Slice 96/155
FLAIR MR.
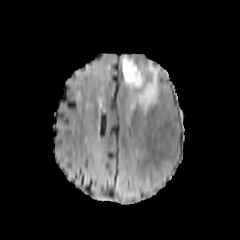
T1-weighted MR.
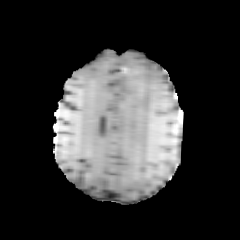
Post-contrast T1-weighted MR.
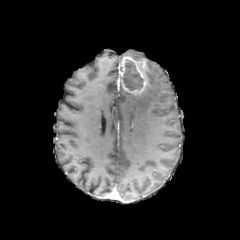
T2-weighted MRI.
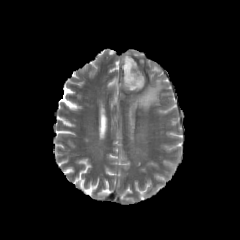
<segmentation>
  <enhancing_tumor>120:57:146:94</enhancing_tumor>
  <non-enhancing_tumor_core>122:60:143:91</non-enhancing_tumor_core>
  <edema>127:62:160:113</edema>
</segmentation>